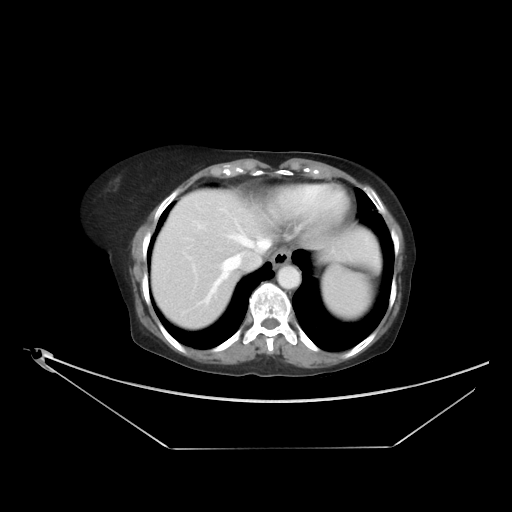

CT; Image size 512x512

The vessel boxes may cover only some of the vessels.
3 hepatic vessel regions are located at (231,235,253,246), (216,255,240,284), (258,239,268,247).